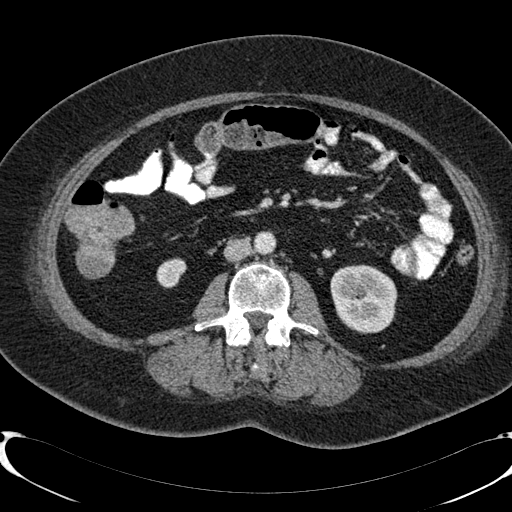 Abdomen; CT slice
kidney: (157, 259, 185, 286), (331, 266, 396, 331)